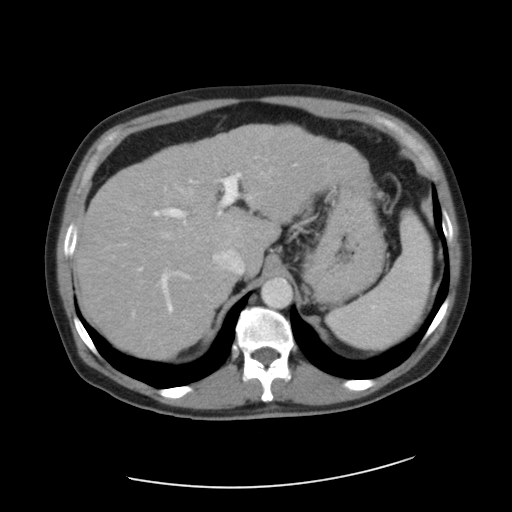
CT slice
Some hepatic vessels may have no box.
Annotated regions:
• hepatic vessel: box=[294, 164, 295, 165]; box=[164, 187, 166, 190]; box=[228, 225, 229, 227]; box=[224, 178, 235, 202]; box=[160, 268, 189, 311]; box=[123, 244, 124, 245]; box=[189, 180, 195, 182]; box=[138, 267, 142, 269]; box=[233, 227, 239, 232]; box=[162, 232, 168, 237]; box=[225, 240, 229, 243]; box=[154, 208, 186, 224]